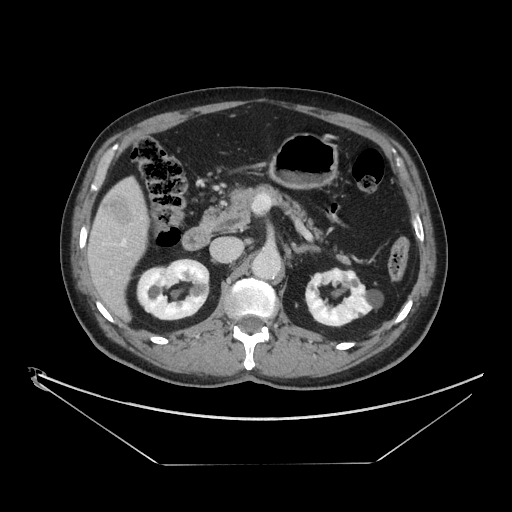

Abdomen, CT scan slice, 512x512

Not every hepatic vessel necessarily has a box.
hepatic_vessel:
  - (left=110, top=272, right=112, bottom=273)
  - (left=121, top=239, right=125, bottom=245)
  - (left=113, top=244, right=116, bottom=244)
liver_tumor:
  - (left=101, top=195, right=134, bottom=226)